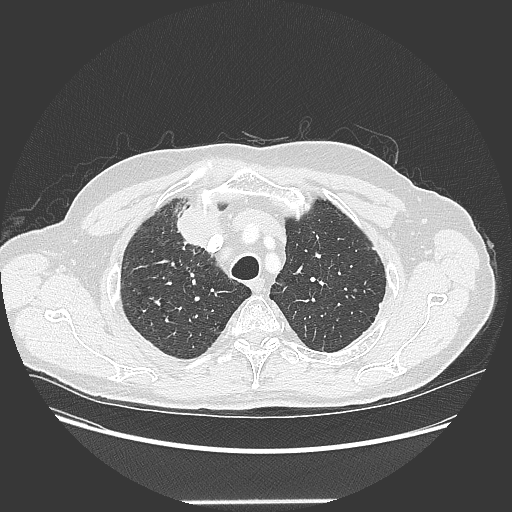

512x512 px; CT slice
lung tumor: <bbox>177, 198, 222, 246</bbox>